CT image 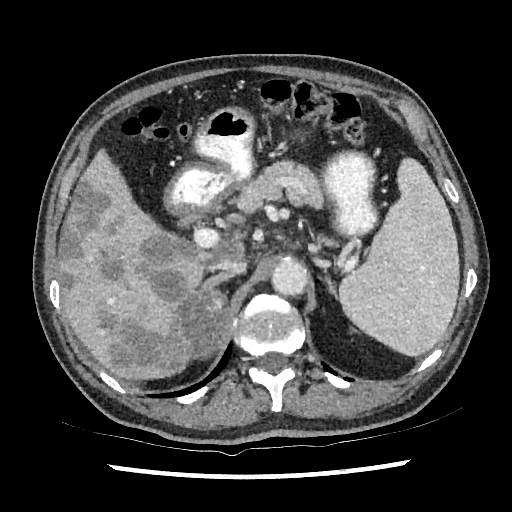

Liver: (x1=60, y1=203, x2=71, y2=255), (x1=162, y1=239, x2=245, y2=293), (x1=60, y1=149, x2=189, y2=377).
Hepatic lesion: (x1=139, y1=233, x2=202, y2=302), (x1=93, y1=247, x2=130, y2=289), (x1=104, y1=219, x2=122, y2=238), (x1=98, y1=306, x2=186, y2=372), (x1=60, y1=271, x2=75, y2=298), (x1=60, y1=178, x2=109, y2=258).